FLAIR magnetic resonance.
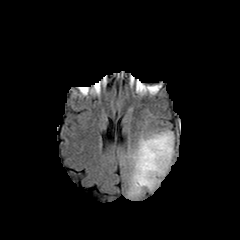
T1-weighted MR.
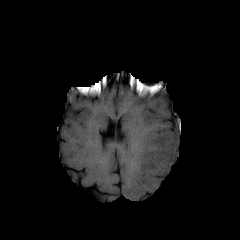
Post-contrast T1-weighted MR image.
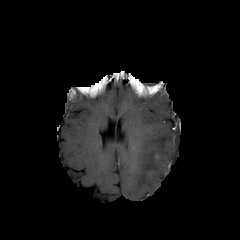
T2-weighted MR.
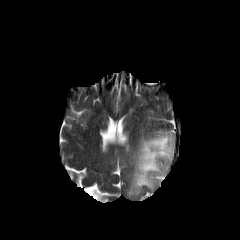
Brain
The edema lies within (left=127, top=129, right=174, bottom=196).